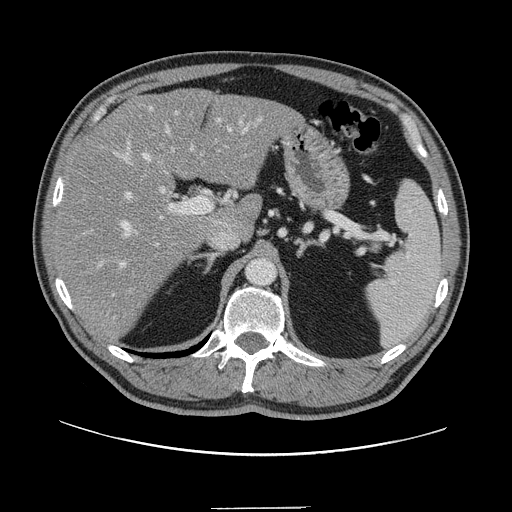

Abdomen | CT scan slice
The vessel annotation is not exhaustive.
Top 15 of 19 hepatic vessel regions = 133,231,136,234; 126,193,131,198; 99,263,102,266; 167,128,169,132; 258,118,262,122; 144,154,149,160; 240,121,249,130; 161,188,164,192; 122,222,131,236; 115,143,129,160; 120,263,125,267; 225,195,229,201; 229,128,231,131; 191,147,193,150; 168,191,213,214.